Slice 154/299. Image width 500 mm. Image size 512x512. CT scan slice. 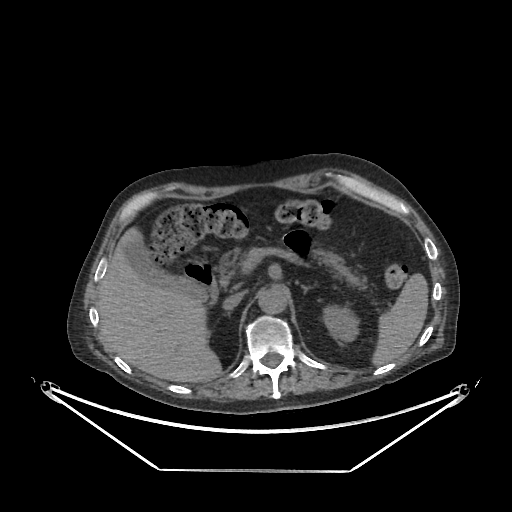 - liver: 96,237,221,382
- kidney: 323,305,359,341